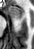

Hippocampus, MR image
Anterior hippocampus = 9:6:22:19.